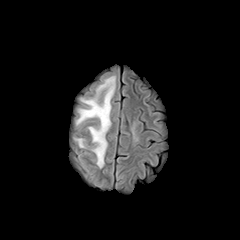
FLAIR MR image.
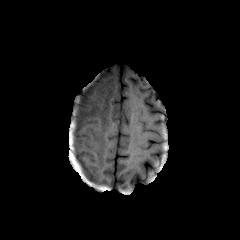
T1-weighted MRI.
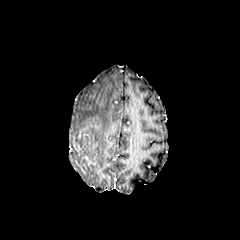
Post-contrast T1-weighted magnetic resonance.
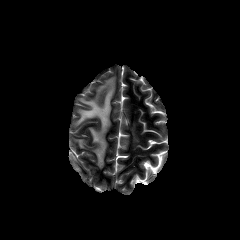
Same slice, T2-weighted MR.
Head.
<segmentation>
  <edema>bbox=[77, 76, 115, 167]</edema>
</segmentation>